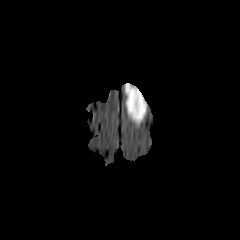
FLAIR MR.
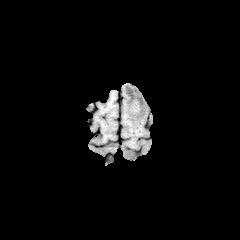
T1-weighted MR.
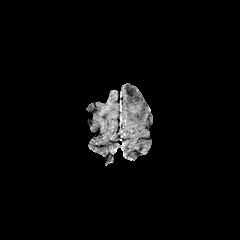
Post-contrast T1-weighted magnetic resonance of the same slice.
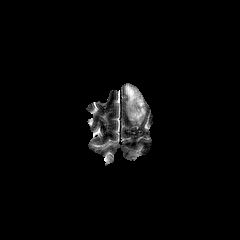
Same slice, T2-weighted MRI.
Brain | 240x240
Annotated regions:
• edema: box=[124, 83, 146, 127]